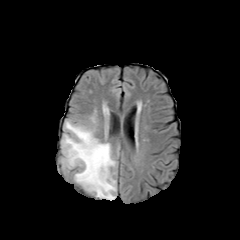
FLAIR MR image.
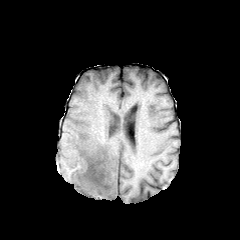
T1-weighted MR of the same slice.
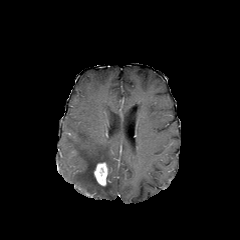
Same slice, post-contrast T1-weighted magnetic resonance.
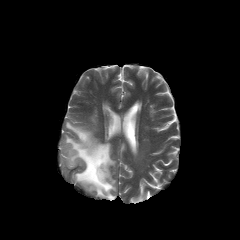
T2-weighted MRI of the same slice.
Enhancing tumor at l=94, t=162, r=109, b=185.
Edema at l=61, t=119, r=116, b=199.
Non-enhancing tumor core at l=84, t=156, r=110, b=191.